512x512, Abdomen, CT scan slice 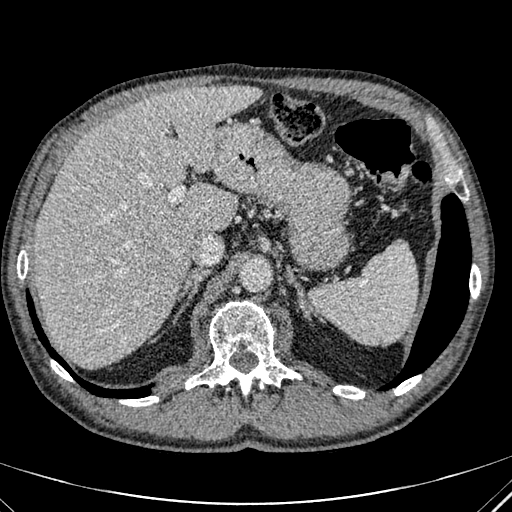

The liver is bounded by 35:86:261:366.